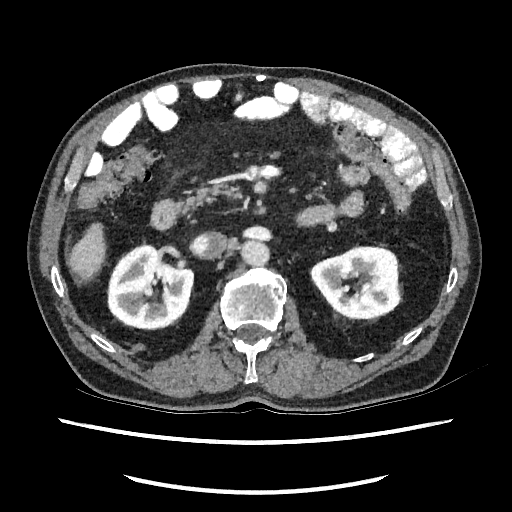

CT
Liver: bounding box <box>70,225,103,280</box>.
Kidney: bounding box <box>107,244,193,329</box>, <box>310,246,401,318</box>.